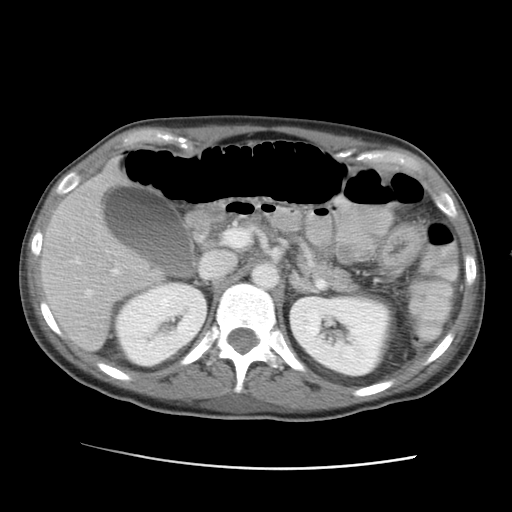
CT scan slice. - liver: left=41, top=158, right=167, bottom=350
- kidney: left=290, top=296, right=389, bottom=375; left=117, top=283, right=206, bottom=365